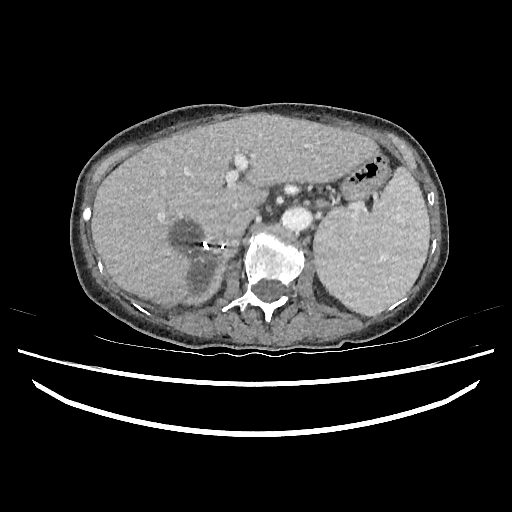
CT image | Abdomen
Liver = [91, 114, 376, 305].
Liver lesion = [172, 222, 217, 296].